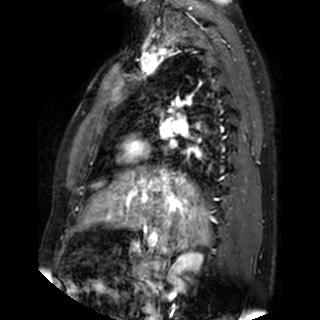 MRI. Heart.
left atrium: x1=160, y1=127, x2=170, y2=136